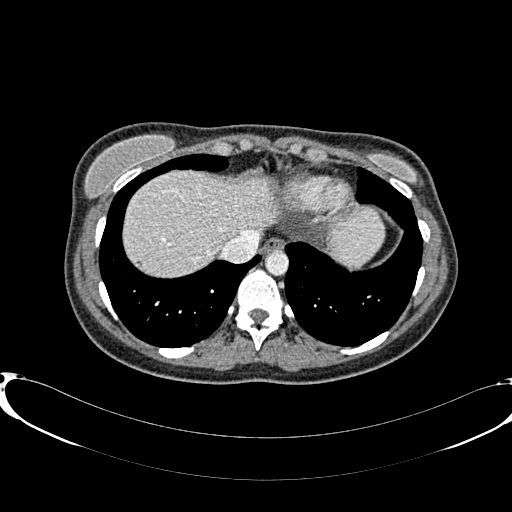

Computed tomography
<segmentation>
  <liver>332,208,383,266; 124,171,276,276</liver>
</segmentation>